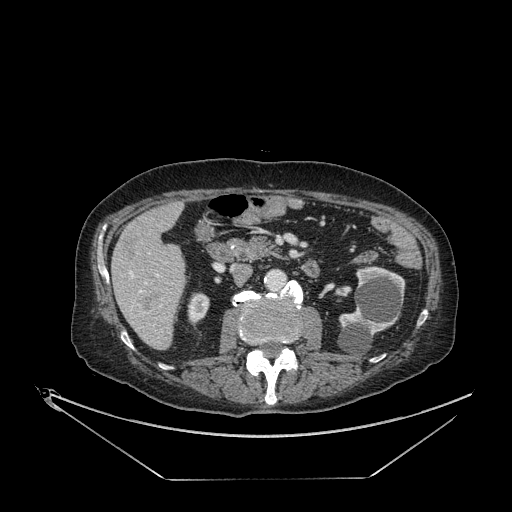

CT scan slice

Hepatic lesion: bounding box (x1=122, y1=238, x2=135, y2=257), (x1=144, y1=292, x2=153, y2=310).
Kidney: bounding box (x1=356, y1=267, x2=404, y2=296), (x1=325, y1=283, x2=334, y2=290), (x1=339, y1=307, x2=396, y2=334), (x1=336, y1=286, x2=350, y2=295), (x1=188, y1=294, x2=208, y2=322).
Liver: bounding box (x1=112, y1=202, x2=185, y2=349).